Medial temporal lobe; 35x53 px; Magnetic resonance
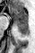

<segmentation>
  <anterior_hippocampus>region(10, 8, 27, 23)</anterior_hippocampus>
  <posterior_hippocampus>region(17, 24, 27, 34)</posterior_hippocampus>
</segmentation>